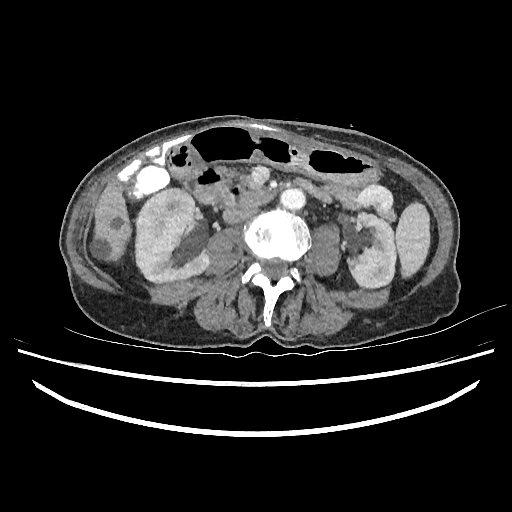 CT slice

The liver appears at 94, 180, 131, 260. 2 focal liver lesion regions appear at 91, 240, 109, 259; 114, 216, 121, 227. 2 kidney regions appear at 136, 189, 209, 282; 351, 213, 395, 287.